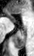

Medial temporal lobe. MRI slice.
The posterior hippocampus appears at [13,32,25,49]. The anterior hippocampus lies within [6,10,15,22].